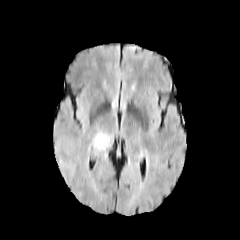
FLAIR MR image.
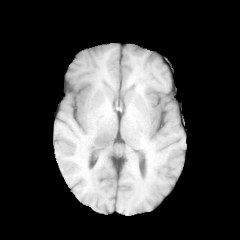
T1-weighted MRI.
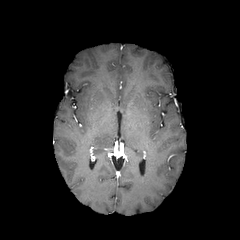
Post-contrast T1-weighted magnetic resonance.
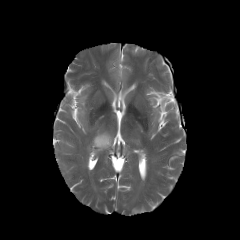
T2-weighted MR image.
Head. Image size 240x240.
Segmented structures:
- edema: l=94, t=133, r=110, b=150